MRI slice 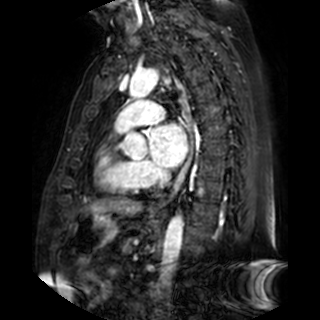

Segmented structures:
- left atrium: {"x1": 150, "y1": 124, "x2": 186, "y2": 167}